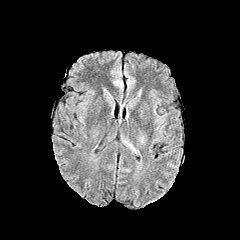
FLAIR MR.
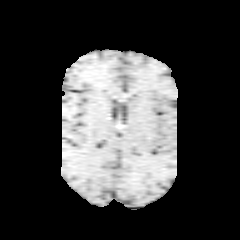
T1-weighted MR image.
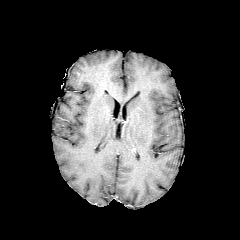
Same slice, post-contrast T1-weighted MRI.
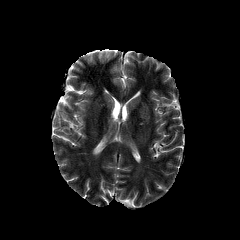
T2-weighted MRI.
<segmentation>
  <edema>bbox=[122, 139, 132, 148]</edema>
</segmentation>